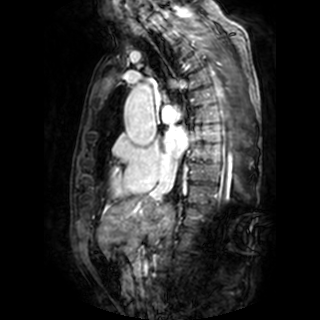

MRI slice; Heart

<segmentation>
  <left_atrium>164,127,187,157</left_atrium>
</segmentation>